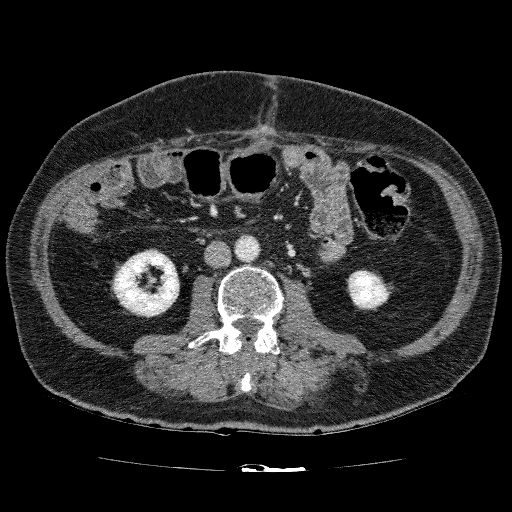
CT slice. {
  "kidney": [
    "rect(348, 270, 388, 308)",
    "rect(113, 250, 179, 316)"
  ]
}